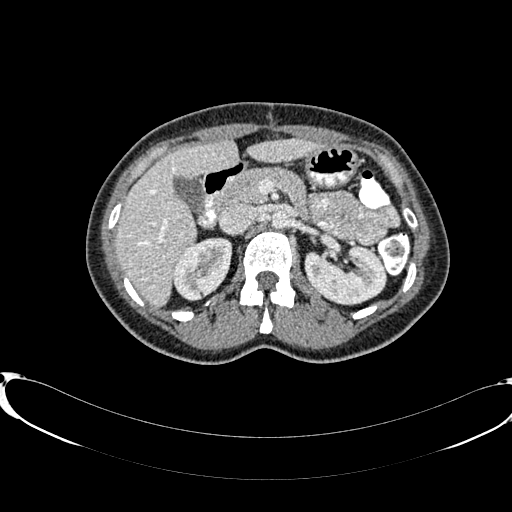 CT

2 kidney regions are located at 306 245 384 303, 175 240 230 299. 2 liver regions are bounded by 249 140 318 161, 115 141 236 304.